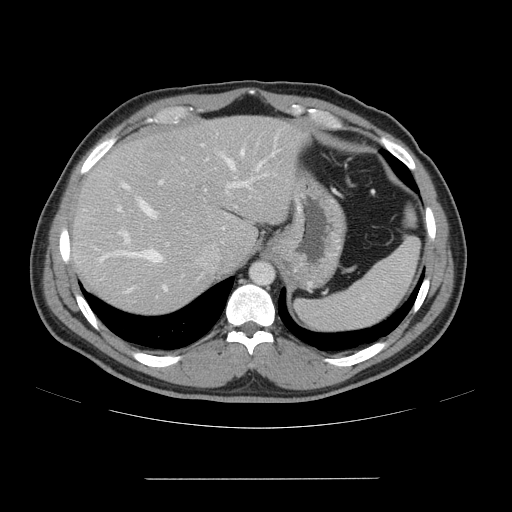
Abdomen. CT slice. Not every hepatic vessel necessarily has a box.
Annotated regions:
• hepatic vessel (most prominent 15 of 20): l=254, t=161, r=263, b=170; l=258, t=174, r=267, b=177; l=118, t=230, r=129, b=243; l=117, t=250, r=161, b=261; l=98, t=254, r=108, b=262; l=241, t=149, r=244, b=155; l=124, t=288, r=131, b=292; l=271, t=135, r=278, b=156; l=117, t=206, r=121, b=211; l=139, t=199, r=157, b=217; l=122, t=184, r=129, b=189; l=221, t=155, r=234, b=169; l=163, t=285, r=166, b=290; l=226, t=177, r=250, b=192; l=159, t=180, r=163, b=183